Image size 240x240 | Head
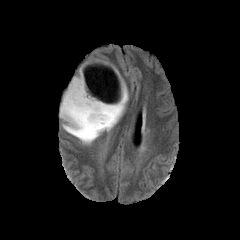
FLAIR magnetic resonance.
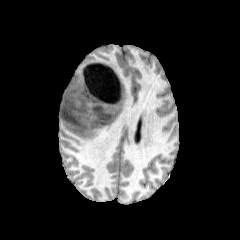
T1-weighted MR image.
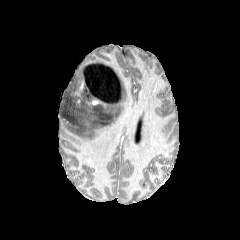
Same slice, post-contrast T1-weighted MR.
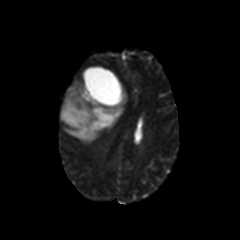
Same slice, T2-weighted MR.
3 non-enhancing tumor core regions appear at 93 106 111 123, 62 107 81 126, 77 84 113 105. The enhancing tumor is at 76 83 84 95. The edema is at 59 70 128 144.